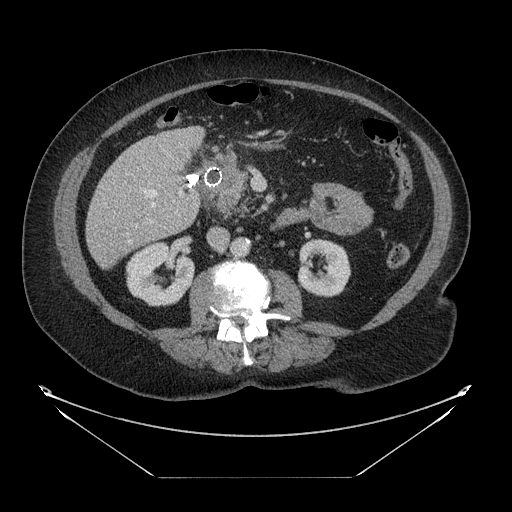
CT scan slice
The pancreatic tumor is bounded by (x1=221, y1=167, x2=237, y2=194). The pancreas is located at (x1=212, y1=173, x2=247, y2=215).